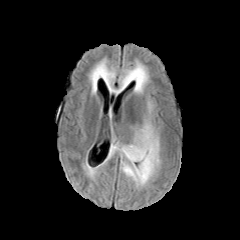
FLAIR magnetic resonance.
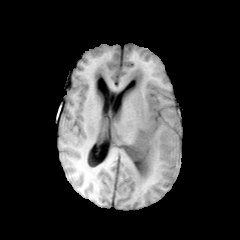
Same slice, T1-weighted MR image.
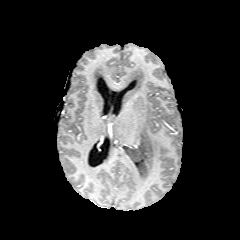
Post-contrast T1-weighted MRI.
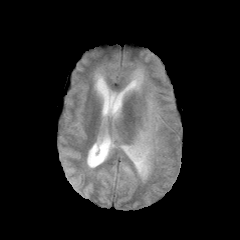
T2-weighted MR image.
Head; Image size 240x240
Findings:
* edema: box(90, 67, 108, 85); box(106, 96, 161, 186); box(112, 60, 149, 94)
* non-enhancing tumor core: box(122, 136, 149, 179)